FLAIR magnetic resonance.
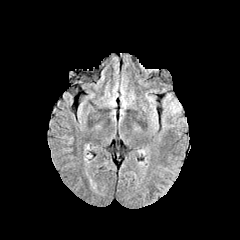
T1-weighted MR.
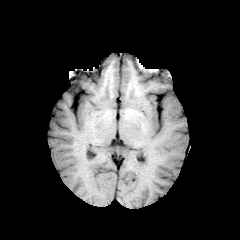
Post-contrast T1-weighted MR image.
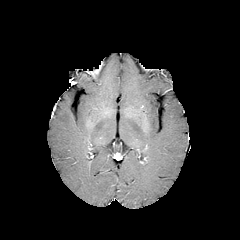
T2-weighted MR image.
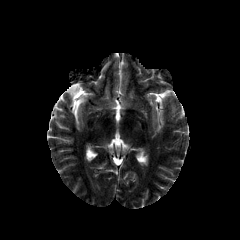
240x240 | Brain
Edema = x1=148, y1=98, x2=157, y2=129; x1=162, y1=93, x2=181, y2=129.